Head, 240x240
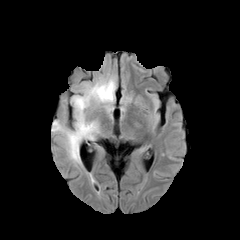
FLAIR MRI.
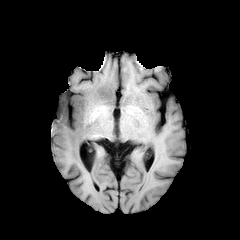
T1-weighted MRI.
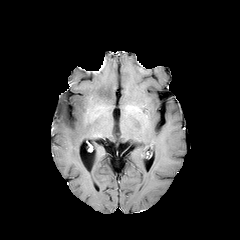
Post-contrast T1-weighted magnetic resonance.
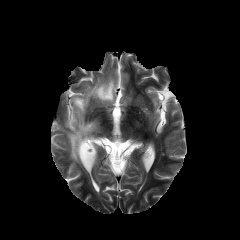
T2-weighted MR image.
Annotated regions:
* edema: 52:74:116:167